Slice 179/811; Computed tomography

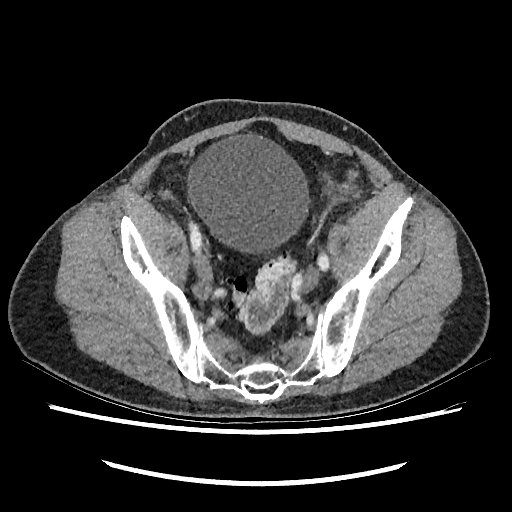

Urinary bladder: {"x1": 187, "y1": 131, "x2": 310, "y2": 253}.